Head | Slice 31/155
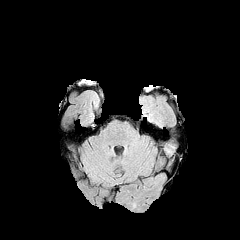
FLAIR MR image.
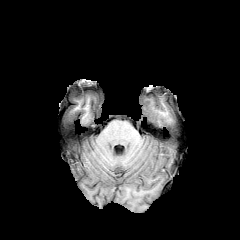
T1-weighted MRI of the same slice.
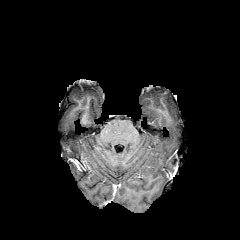
Post-contrast T1-weighted MR image.
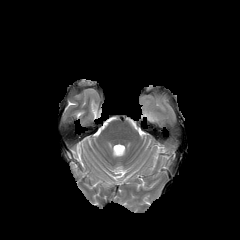
T2-weighted MR image.
Annotated regions:
* edema: 142:109:156:121